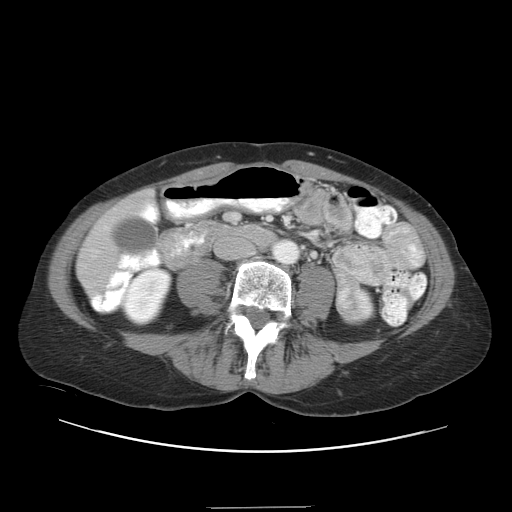 CT scan slice
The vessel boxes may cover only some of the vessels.
The hepatic vessel is located at x1=104, y1=226, x2=107, y2=228.